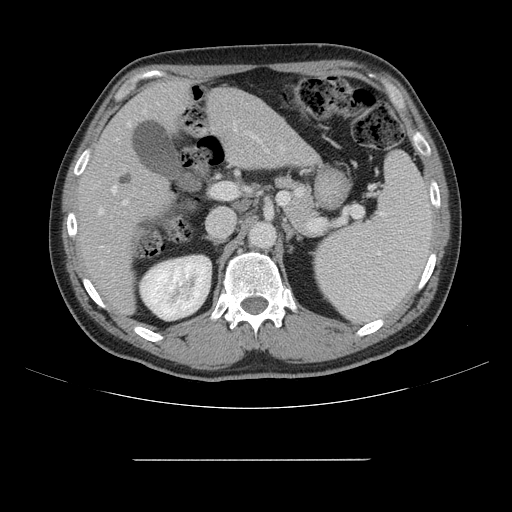
Liver | CT image
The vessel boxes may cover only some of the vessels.
Annotated regions:
- hepatic vessel: l=116, t=138, r=118, b=139; l=247, t=132, r=250, b=134; l=111, t=186, r=116, b=192; l=280, t=145, r=284, b=149; l=234, t=123, r=235, b=129; l=123, t=200, r=127, b=204; l=251, t=135, r=262, b=144; l=99, t=208, r=103, b=214